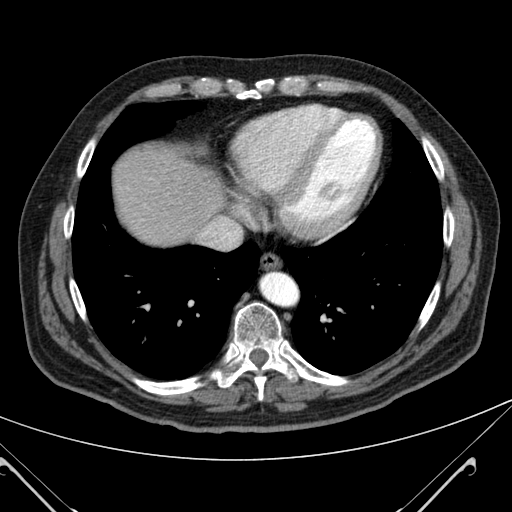

CT. Image size 512x512. The liver is at [112,147,222,243].